CT scan slice, Image size 512x512, Abdomen
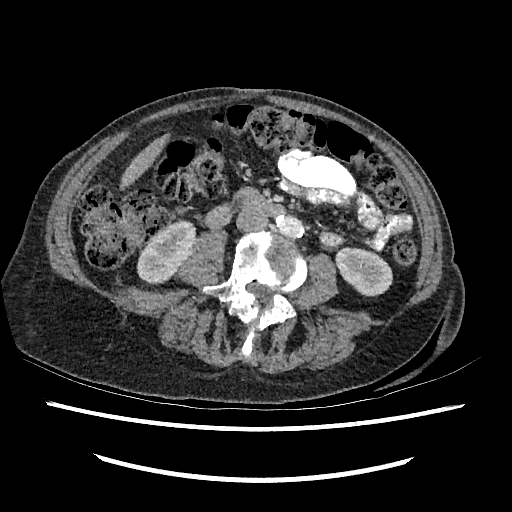 * kidney: region(138, 223, 195, 282); region(336, 249, 391, 295)
* liver: region(121, 136, 166, 187)